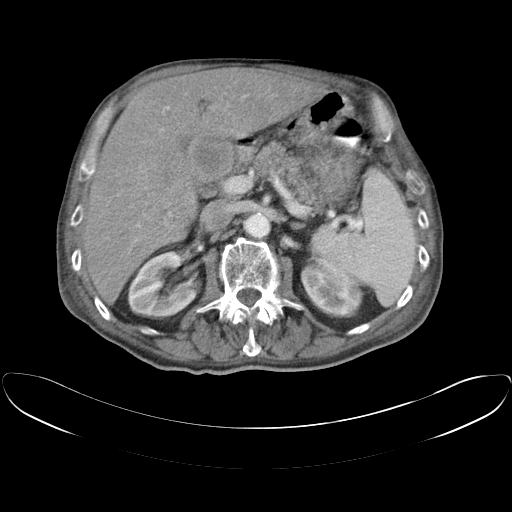 CT scan slice
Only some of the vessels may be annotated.
{"liver_tumor": ["160, 169, 177, 186"], "hepatic_vessel": ["159, 129, 163, 131", "226, 104, 228, 107", "185, 196, 187, 198", "162, 106, 169, 113", "163, 212, 172, 225", "136, 223, 140, 227", "163, 199, 165, 201", "165, 202, 170, 207", "226, 177, 235, 191", "242, 95, 246, 97"]}